Field of view 240x240 mm | Image size 240x240
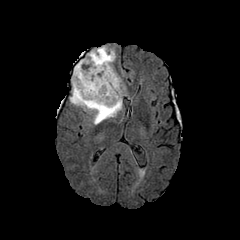
FLAIR MR image.
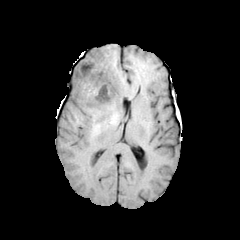
T1-weighted MRI of the same slice.
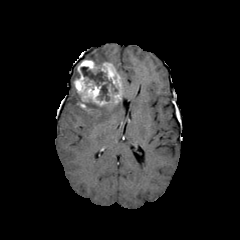
Post-contrast T1-weighted MR of the same slice.
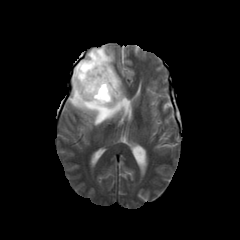
T2-weighted MRI.
Edema at 69 90 123 125, 85 46 115 64.
Enhancing tumor at 72 58 122 109.
Non-enhancing tumor core at 81 66 107 84, 99 84 109 100.